Image width 351 mm | Slice index 152 | Computed tomography
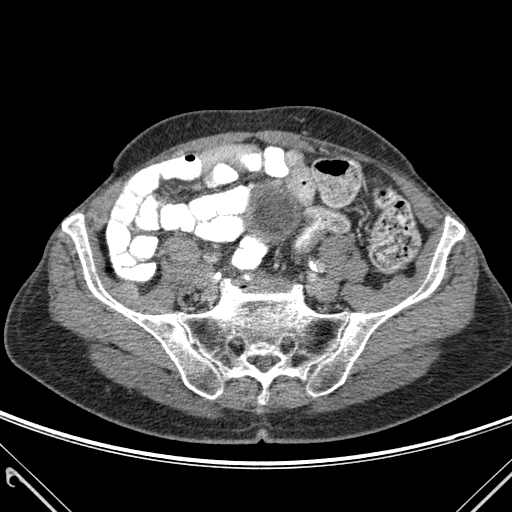
{"bone": ["62,214,464,403"]}